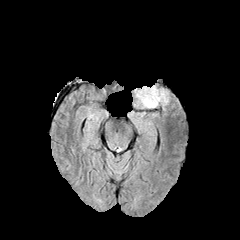
FLAIR MR.
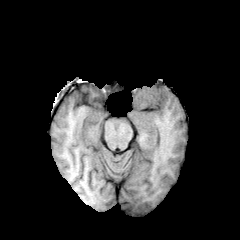
T1-weighted MR image of the same slice.
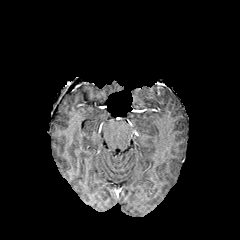
Post-contrast T1-weighted MR image.
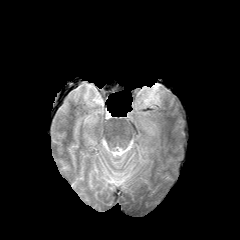
T2-weighted MR.
The edema is located at bbox(136, 85, 165, 107).